Computed tomography, Liver, Slice index 69 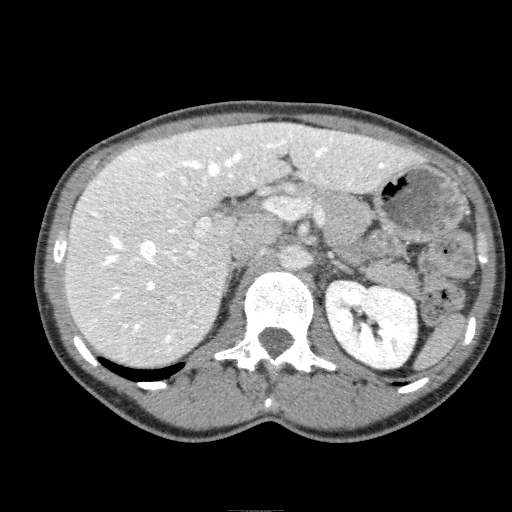 Kidney — (326,281,416,367).
Liver — (64,121,422,367).